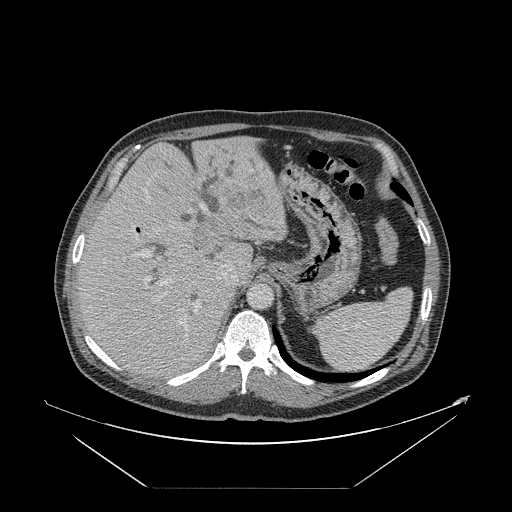
Liver, Computed tomography
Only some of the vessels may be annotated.
• liver tumor: 194 182 265 242
• hepatic vessel (most prominent 15 of 22): 153 228 163 232, 218 170 222 177, 126 226 138 242, 143 189 149 203, 142 276 150 287, 154 291 167 301, 211 254 242 285, 188 299 201 312, 179 374 188 377, 132 248 153 257, 180 316 189 340, 187 209 192 213, 226 180 230 182, 158 277 173 285, 199 202 205 211